FLAIR MR.
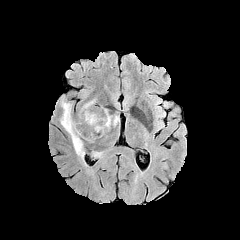
T1-weighted MRI.
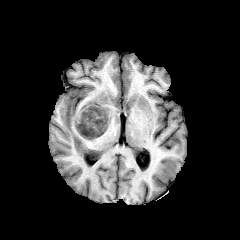
Post-contrast T1-weighted magnetic resonance.
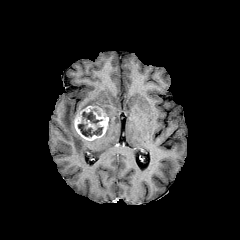
T2-weighted MR.
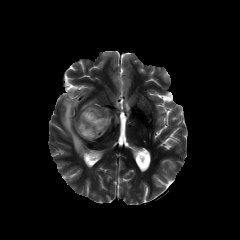
Brain | Image size 240x240
<segmentation>
  <enhancing_tumor>(74, 106, 108, 140)</enhancing_tumor>
  <non-enhancing_tumor_core>(82, 106, 101, 123), (78, 123, 92, 136), (93, 127, 103, 135)</non-enhancing_tumor_core>
  <edema>(83, 99, 95, 108), (60, 98, 84, 158), (113, 114, 119, 126), (92, 151, 103, 157), (104, 108, 112, 129)</edema>
</segmentation>